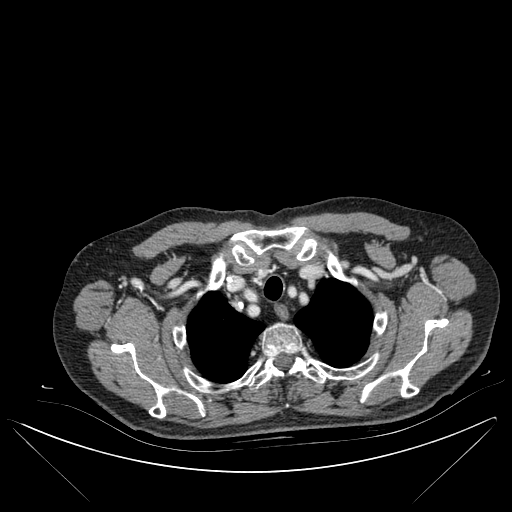
Computed tomography; 512x512
{"bone": ["(x1=210, y1=254, x2=231, y2=289)", "(x1=327, y1=252, x2=344, y2=280)", "(x1=111, y1=343, x2=204, y2=417)", "(x1=297, y1=239, x2=316, y2=260)", "(x1=373, y1=312, x2=386, y2=334)", "(x1=361, y1=319, x2=448, y2=401)", "(x1=225, y1=330, x2=378, y2=389)", "(x1=173, y1=326, x2=185, y2=347)", "(x1=184, y1=369, x2=210, y2=391)", "(x1=231, y1=227, x2=306, y2=265)"], "lung": ["(x1=264, y1=277, x2=282, y2=299)", "(x1=294, y1=278, x2=372, y2=367)", "(x1=187, y1=291, x2=264, y2=382)"]}